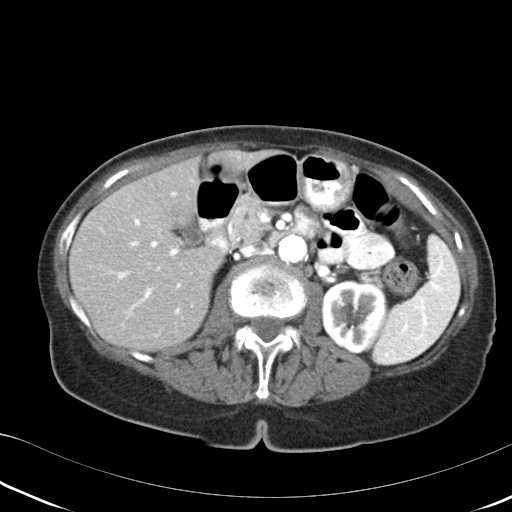
CT image; Image size 512x512; Abdomen
pancreas: [x1=226, y1=192, x2=284, y2=248], [x1=292, y1=207, x2=322, y2=237]